240x240 px
FLAIR magnetic resonance.
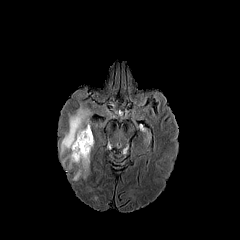
T1-weighted MR image.
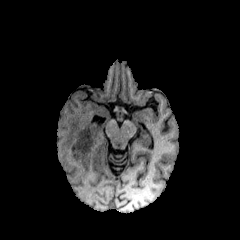
Post-contrast T1-weighted magnetic resonance.
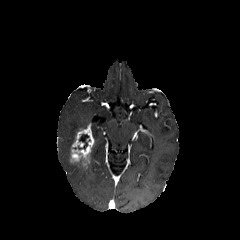
T2-weighted MR.
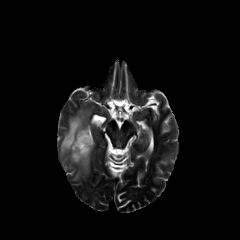
Enhancing tumor: bbox=[70, 124, 94, 167].
Edema: bbox=[58, 103, 95, 180].
Non-enhancing tumor core: bbox=[79, 134, 88, 149].